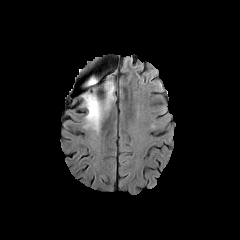
FLAIR magnetic resonance.
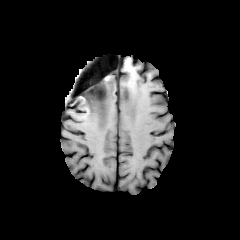
Same slice, T1-weighted magnetic resonance.
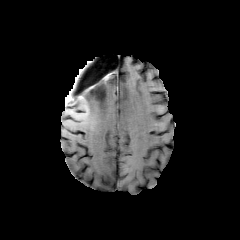
Post-contrast T1-weighted MR.
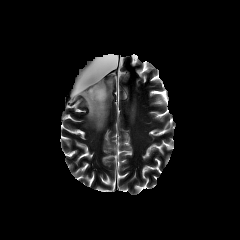
T2-weighted MR of the same slice.
Head, Image size 240x240
<segmentation>
  <edema><box>82,76,97,88</box>, <box>83,75,114,134</box></edema>
  <non-enhancing_tumor_core><box>88,84,99,99</box></non-enhancing_tumor_core>
</segmentation>